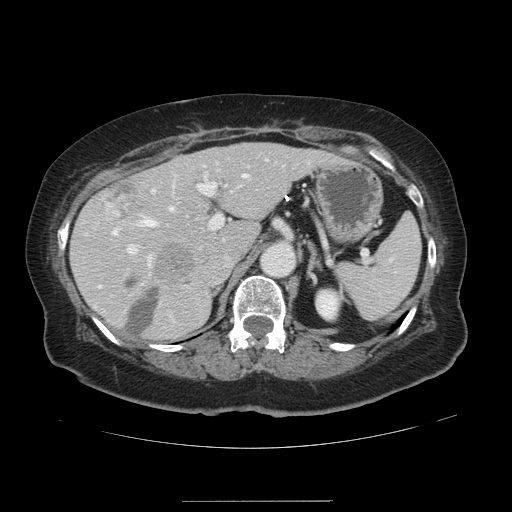

CT slice

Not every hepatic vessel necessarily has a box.
4 liver tumor regions appear at bbox(99, 174, 145, 216); bbox(129, 279, 135, 287); bbox(126, 289, 160, 334); bbox(157, 243, 194, 278). 12 hepatic vessel regions appear at bbox(169, 206, 173, 209); bbox(209, 213, 229, 228); bbox(172, 183, 173, 187); bbox(127, 244, 136, 253); bbox(229, 190, 231, 191); bbox(147, 256, 151, 264); bbox(151, 189, 154, 191); bbox(264, 158, 266, 160); bbox(112, 229, 117, 233); bbox(139, 219, 155, 225); bbox(196, 175, 215, 194); bbox(242, 173, 246, 177).